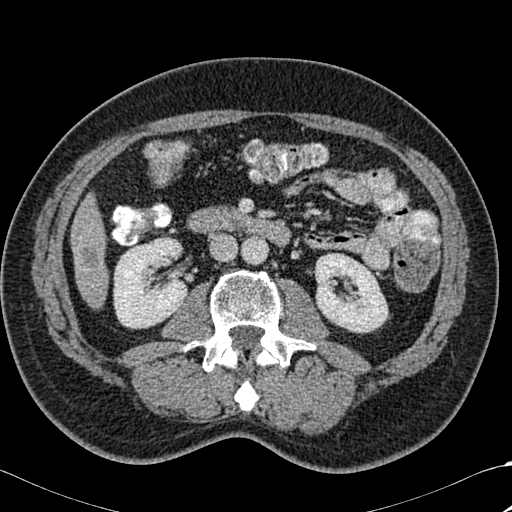

CT image; Liver

Liver: box(72, 207, 107, 307).
Bone: box(186, 270, 315, 371); box(235, 381, 257, 410).
Kidney: box(114, 238, 186, 327); box(316, 254, 387, 331).
Focal liver lesion: box(80, 247, 98, 267).